Slice index 430 | Image width 434 mm | CT slice

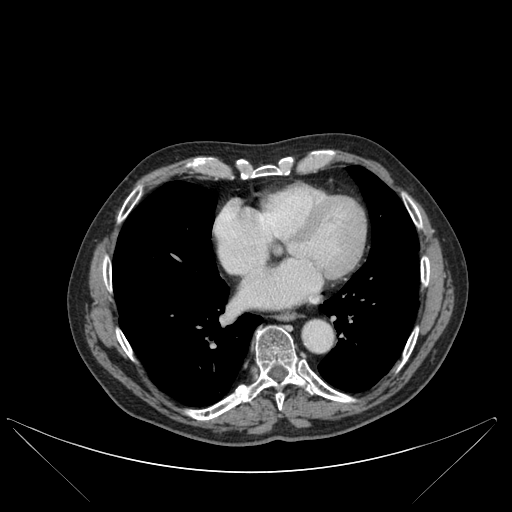
Bone — x1=187 y1=159 x2=206 y2=166, x1=421 y1=257 x2=429 y2=285, x1=187 y1=326 x2=353 y2=419, x1=404 y1=196 x2=421 y2=227, x1=310 y1=152 x2=332 y2=155, x1=401 y1=328 x2=418 y2=364, x1=118 y1=191 x2=139 y2=221, x1=241 y1=167 x2=287 y2=178, x1=102 y1=258 x2=111 y2=290, x1=276 y1=392 x2=283 y2=409, x1=116 y1=329 x2=132 y2=358.
Lung — x1=318 y1=165 x2=419 y2=392, x1=112 y1=181 x2=262 y2=405.